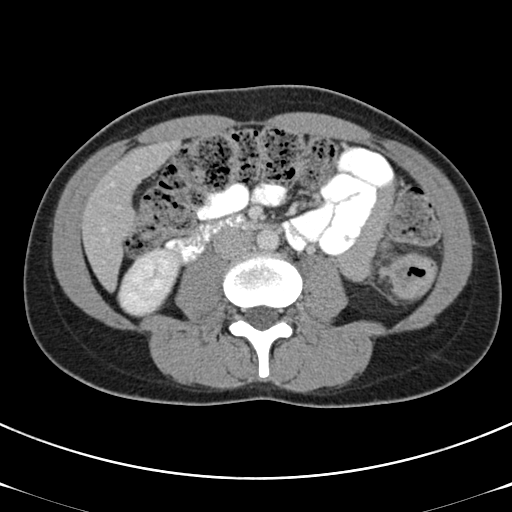 CT image. The colon tumor is located at (x1=389, y1=253, x2=437, y2=298).